FLAIR MRI.
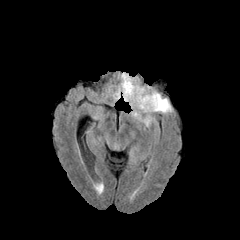
T1-weighted magnetic resonance.
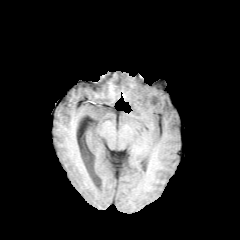
Post-contrast T1-weighted MRI.
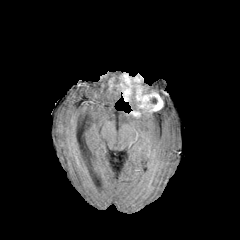
T2-weighted MR image.
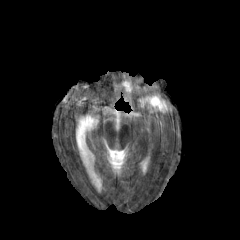
240x240
<segmentation>
  <non-enhancing_tumor_core>x1=150, y1=97, x2=157, y2=104</non-enhancing_tumor_core>
  <edema>x1=127, y1=81, x2=154, y2=127; x1=112, y1=88, x2=120, y2=100; x1=146, y1=86, x2=172, y2=114</edema>
  <enhancing_tumor>x1=118, y1=73, x2=163, y2=111</enhancing_tumor>
</segmentation>